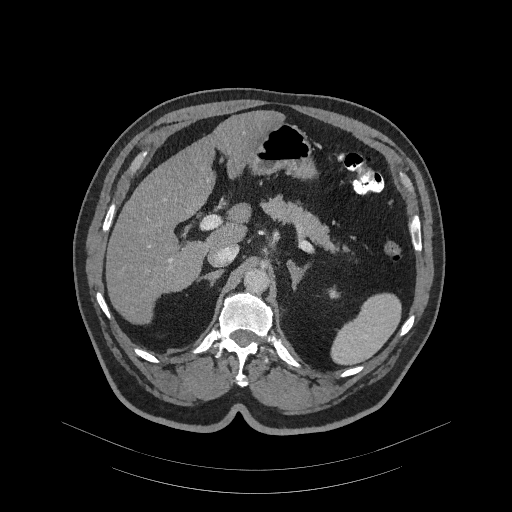

CT slice
pancreas: 262,195,338,253